FLAIR MR image.
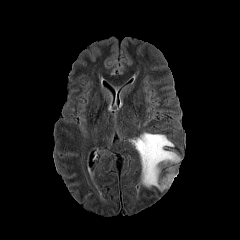
T1-weighted MRI.
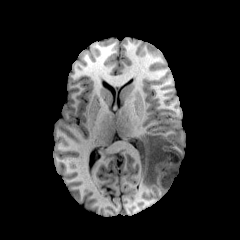
Post-contrast T1-weighted MRI.
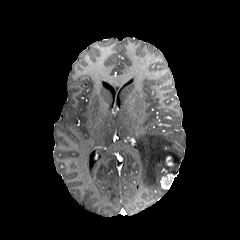
T2-weighted MR.
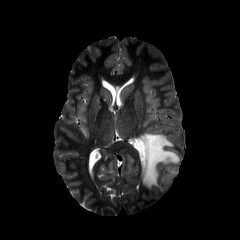
Image size 240x240.
enhancing_tumor:
  - bbox(166, 156, 173, 165)
  - bbox(160, 174, 176, 188)
non-enhancing_tumor_core:
  - bbox(158, 162, 174, 179)
edema:
  - bbox(135, 132, 179, 191)